CT slice | Liver | 512x512
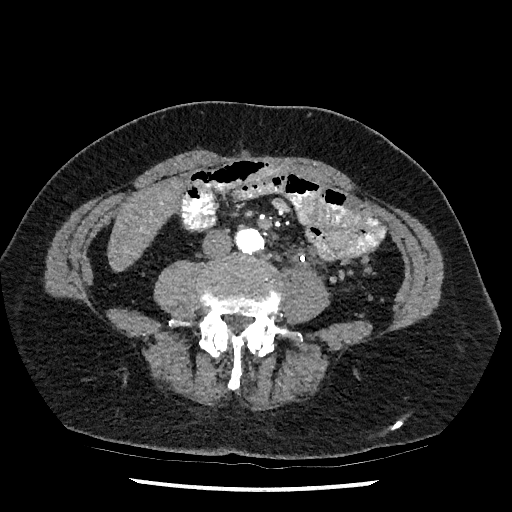

Liver: bounding box 107 179 179 270.